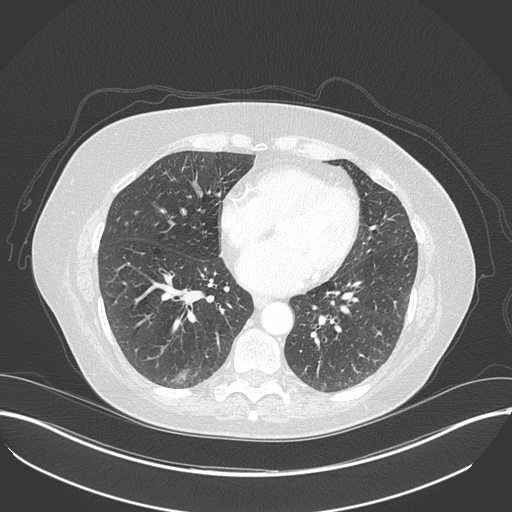
Computed tomography; Lung
{
  "lung_tumor": [
    "[x1=170, y1=368, x2=192, y2=384]"
  ]
}